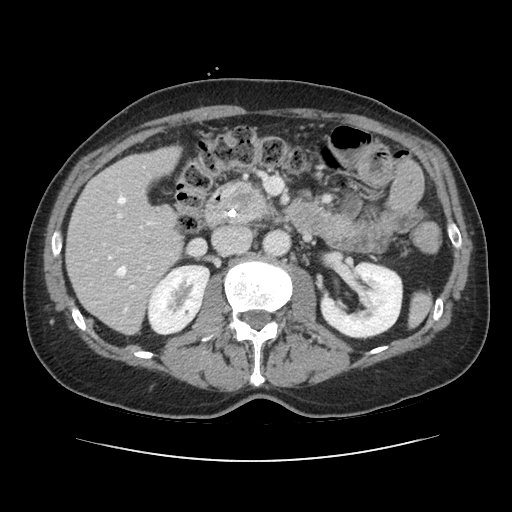
CT scan slice, 512x512
The pancreas appears at left=224, top=183, right=266, bottom=224. The pancreatic tumor is located at left=232, top=192, right=252, bottom=207.